CT slice, Liver
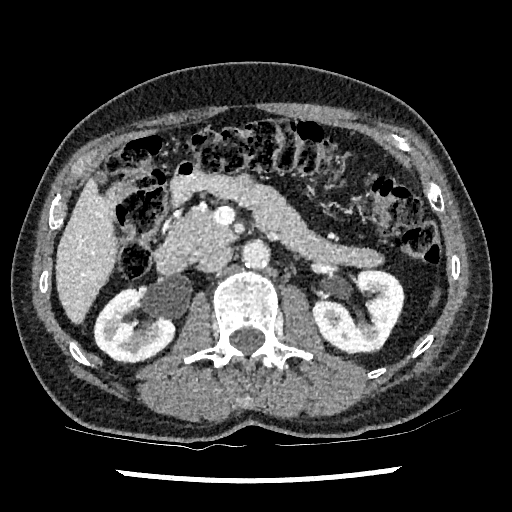 2 kidney regions are bounded by <box>314,271,403,351</box>, <box>95,289,174,361</box>. The liver is located at <box>57,175,117,322</box>.